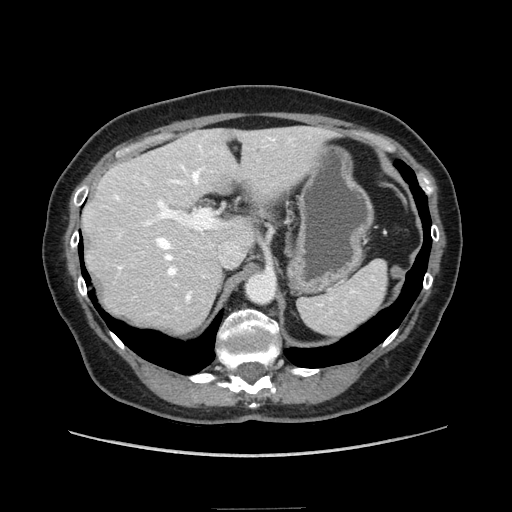

Abdomen | CT scan slice

The pancreas is at x1=255, y1=205, x2=269, y2=217.